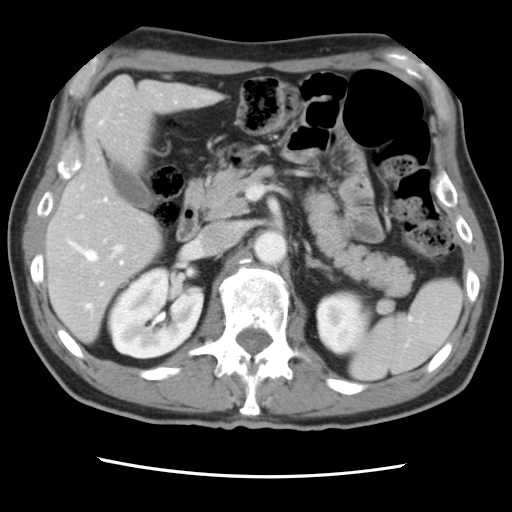
CT scan slice

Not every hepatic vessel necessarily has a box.
{
  "hepatic_vessel": [
    "box=[120, 260, 123, 264]",
    "box=[82, 186, 83, 188]",
    "box=[104, 198, 106, 200]",
    "box=[68, 239, 97, 260]",
    "box=[79, 215, 82, 217]",
    "box=[114, 245, 122, 253]",
    "box=[101, 282, 102, 284]",
    "box=[105, 239, 106, 241]",
    "box=[100, 120, 102, 124]",
    "box=[86, 304, 91, 309]"
  ]
}